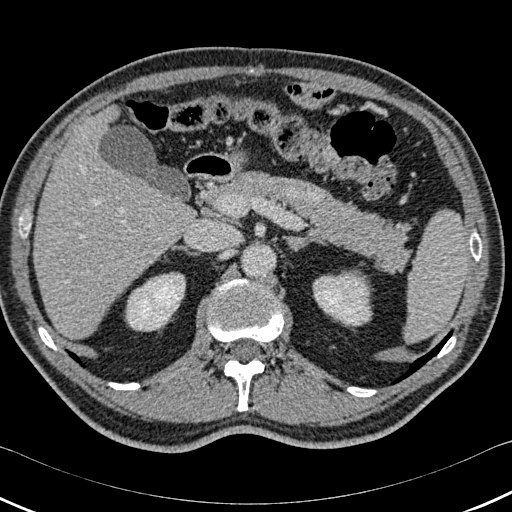 CT.

8 bone regions are bounded by {"x1": 438, "y1": 337, "x2": 455, "y2": 357}, {"x1": 109, "y1": 383, "x2": 139, "y2": 389}, {"x1": 20, "y1": 218, "x2": 30, "y2": 234}, {"x1": 470, "y1": 233, "x2": 481, "y2": 260}, {"x1": 39, "y1": 328, "x2": 56, "y2": 349}, {"x1": 208, "y1": 279, "x2": 283, "y2": 342}, {"x1": 347, "y1": 387, "x2": 375, "y2": 396}, {"x1": 224, "y1": 360, "x2": 264, "y2": 411}. The liver is located at {"x1": 34, "y1": 112, "x2": 196, "y2": 338}. 2 lung regions are located at {"x1": 390, "y1": 329, "x2": 452, "y2": 384}, {"x1": 69, "y1": 352, "x2": 86, "y2": 367}. 2 kidney regions are located at {"x1": 127, "y1": 274, "x2": 184, "y2": 330}, {"x1": 314, "y1": 275, "x2": 370, "y2": 324}.